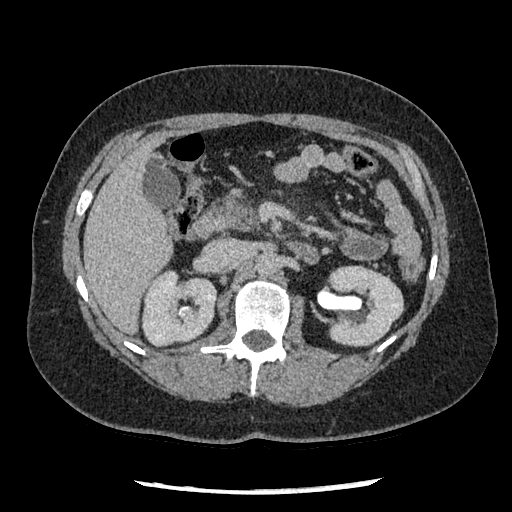
CT slice
The pancreas appears at bbox(211, 193, 258, 230).